Pelvis, Slice 123/751, Field of view 439 mm wide, 0.80 mm slice spacing, Computed tomography, 512x512

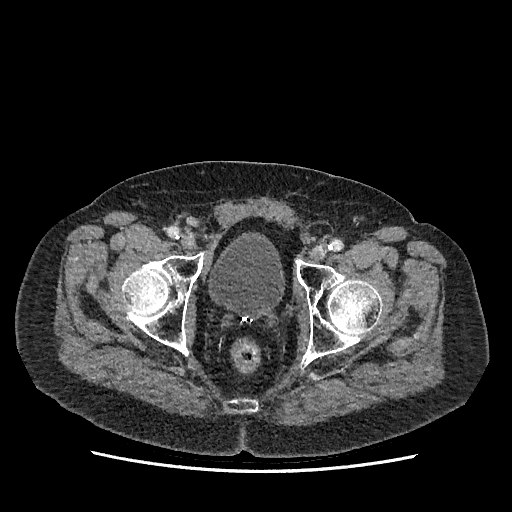
<segmentation>
  <urinary_bladder>[x1=209, y1=236, x2=283, y2=315]</urinary_bladder>
</segmentation>